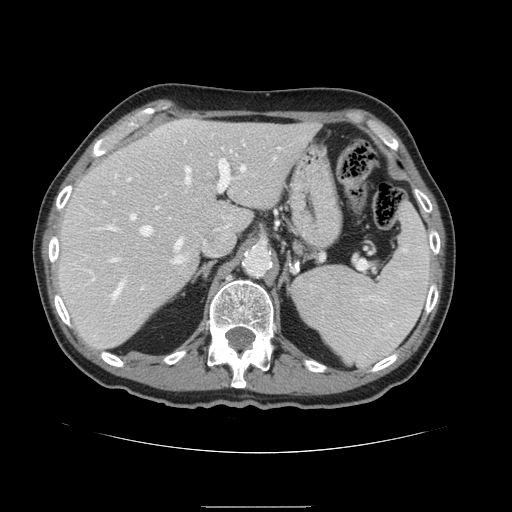 CT slice.

Spleen: box(292, 203, 430, 365).